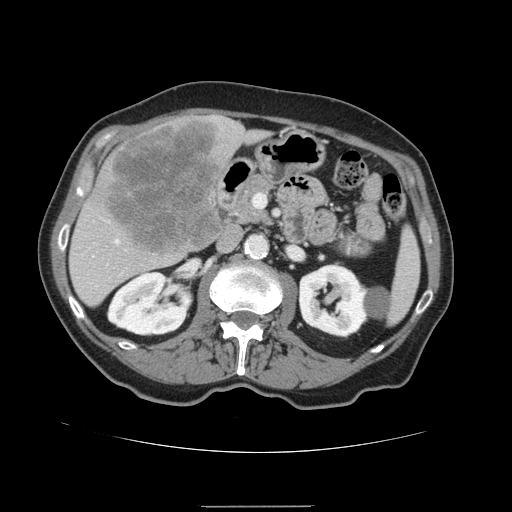

Computed tomography | Image size 512x512
Annotated regions:
* spleen: 389, 231, 419, 322